Field of view 396x396 mm, CT, Slice 69 of 101 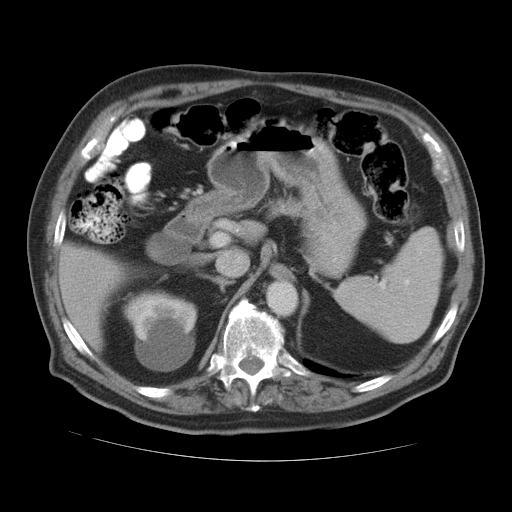
• spleen: (335, 229, 443, 342)